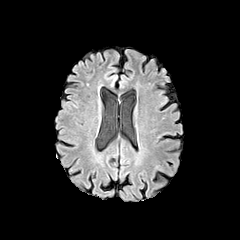
FLAIR MR.
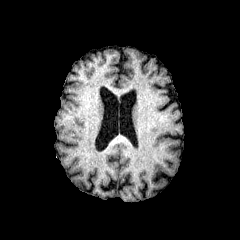
T1-weighted MRI.
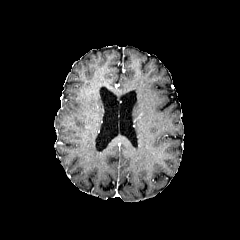
Same slice, post-contrast T1-weighted magnetic resonance.
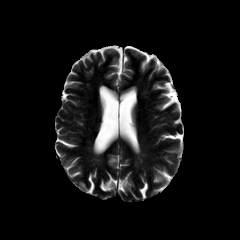
T2-weighted MR image of the same slice.
* edema: <bbox>155, 165, 164, 171</bbox>